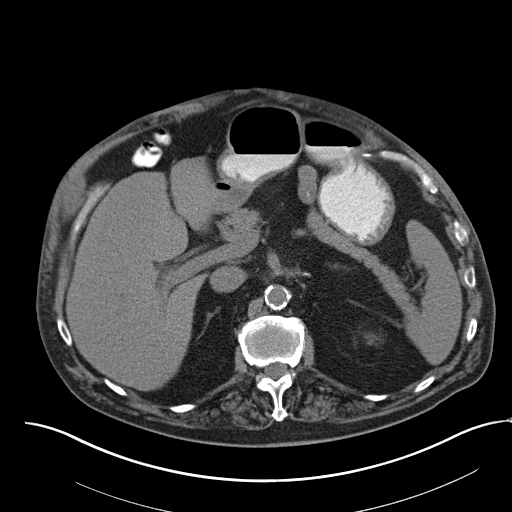
CT scan slice

The spleen is located at 405:223:461:362.